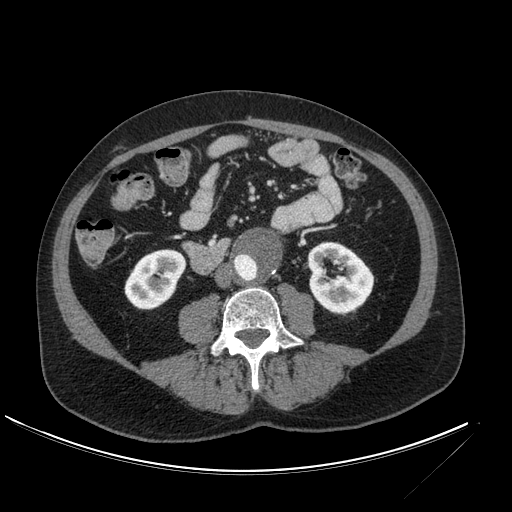
512x512, CT slice
Kidney: bounding box l=125, t=250, r=185, b=308; l=309, t=243, r=372, b=312.